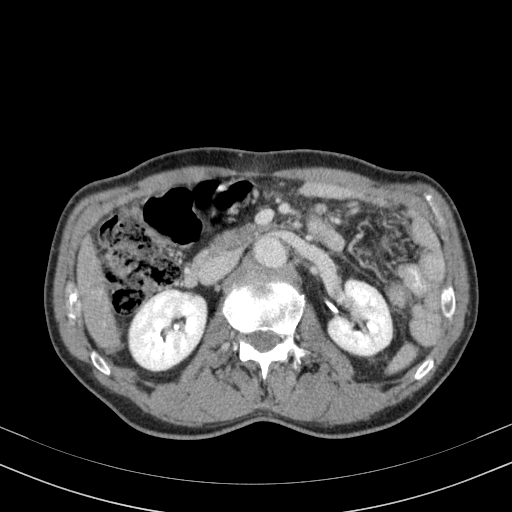 Computed tomography
{"liver": ["x1=77, y1=234, x2=122, y2=353"], "kidney": ["x1=130, y1=290, x2=205, y2=369", "x1=329, y1=281, x2=391, y2=354"]}